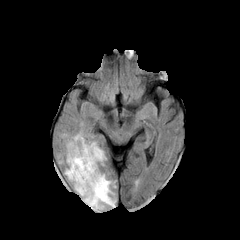
FLAIR MR image.
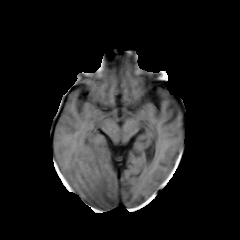
Same slice, T1-weighted magnetic resonance.
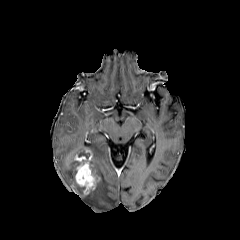
Post-contrast T1-weighted magnetic resonance of the same slice.
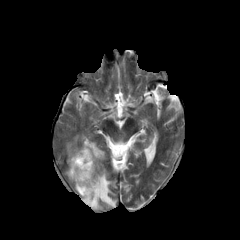
T2-weighted MRI of the same slice.
Brain
enhancing tumor: <bbox>72, 148, 100, 195</bbox> | edema: <bbox>64, 134, 116, 211</bbox>